FLAIR MRI.
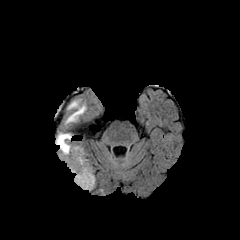
T1-weighted magnetic resonance.
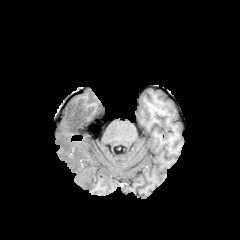
Post-contrast T1-weighted MR image.
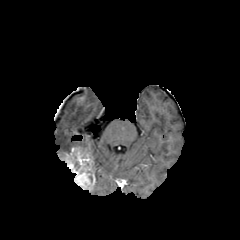
T2-weighted MRI.
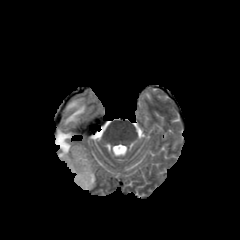
240x240 px
The enhancing tumor appears at box=[61, 151, 95, 189]. 2 edema regions are bounded by box=[64, 100, 86, 124]; box=[56, 130, 71, 154].